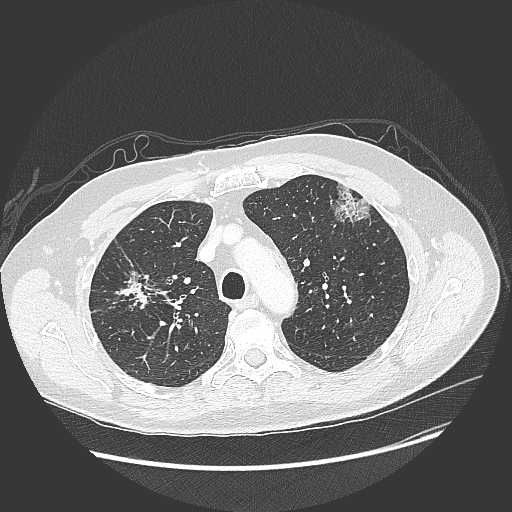 Thorax; CT scan slice; 512x512 px

Lung tumor: [114,269,161,312].